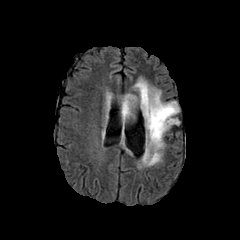
FLAIR MR.
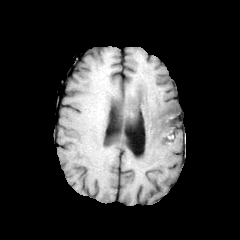
T1-weighted MR.
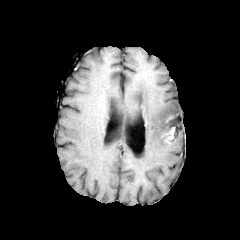
Post-contrast T1-weighted MR image.
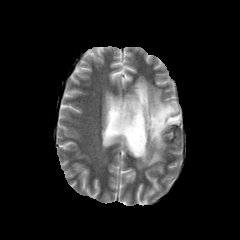
T2-weighted MR image.
Brain
2 edema regions appear at x1=105, y1=94, x2=111, y2=110; x1=119, y1=78, x2=179, y2=167. The non-enhancing tumor core is located at x1=150, y1=104, x2=178, y2=133.